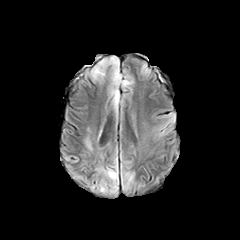
FLAIR MRI.
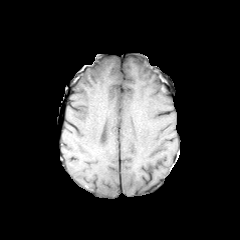
T1-weighted MR image.
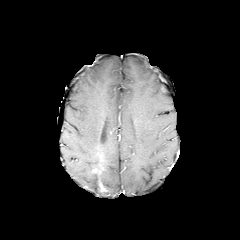
Post-contrast T1-weighted MRI.
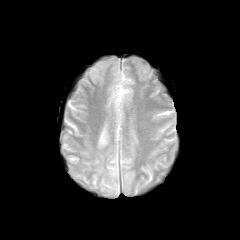
T2-weighted MR image of the same slice.
240x240, Head
The edema is located at (x1=104, y1=164, x2=118, y2=192).